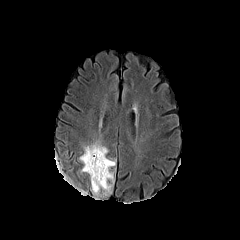
FLAIR MR.
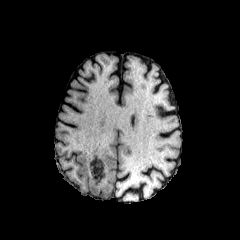
T1-weighted MR image.
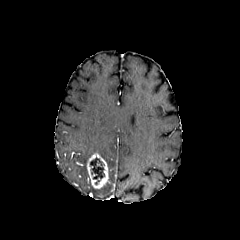
Post-contrast T1-weighted MR image.
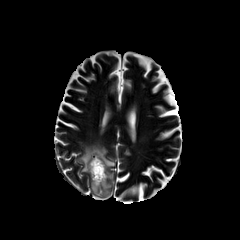
Same slice, T2-weighted MR image.
240x240 px, Head
enhancing_tumor:
  - rect(86, 152, 109, 189)
edema:
  - rect(101, 184, 111, 197)
  - rect(79, 144, 115, 172)
non-enhancing_tumor_core:
  - rect(89, 156, 104, 184)